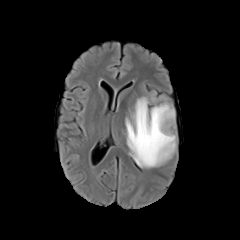
FLAIR MR.
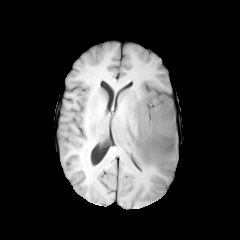
Same slice, T1-weighted MRI.
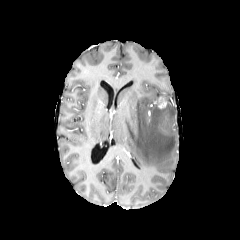
Post-contrast T1-weighted MR.
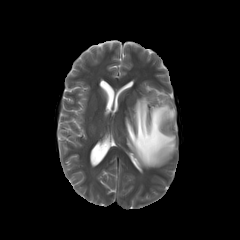
T2-weighted MR image.
non-enhancing tumor core: [155, 96, 170, 109] | edema: [122, 89, 178, 169]